Image width 240 mm; Brain; Slice index 46; 240x240
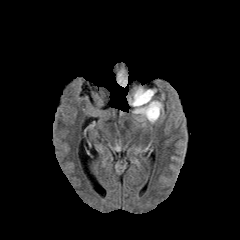
FLAIR MR image.
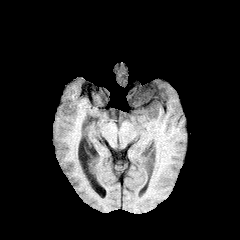
T1-weighted MRI.
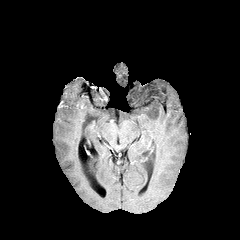
Post-contrast T1-weighted MRI.
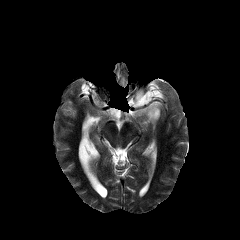
T2-weighted MRI of the same slice.
edema:
  - <box>117,70,126,85</box>
  - <box>128,86,164,124</box>
non-enhancing_tumor_core:
  - <box>134,91,151,105</box>